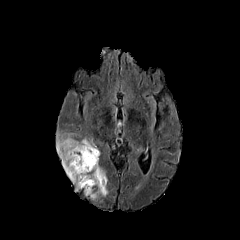
FLAIR magnetic resonance.
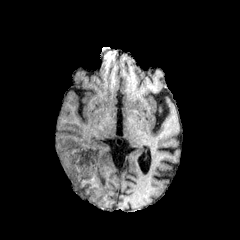
T1-weighted MR image.
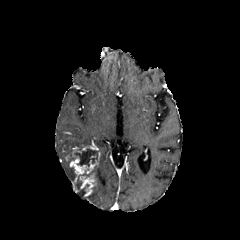
Post-contrast T1-weighted MR.
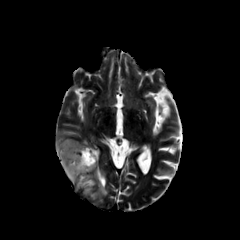
T2-weighted MR.
Head.
2 edema regions are bounded by box=[57, 135, 90, 190]; box=[90, 165, 108, 199]. 2 non-enhancing tumor core regions are located at box=[77, 184, 89, 196]; box=[70, 148, 98, 167]. 2 enhancing tumor regions are bounded by box=[79, 173, 96, 196]; box=[69, 156, 98, 174].